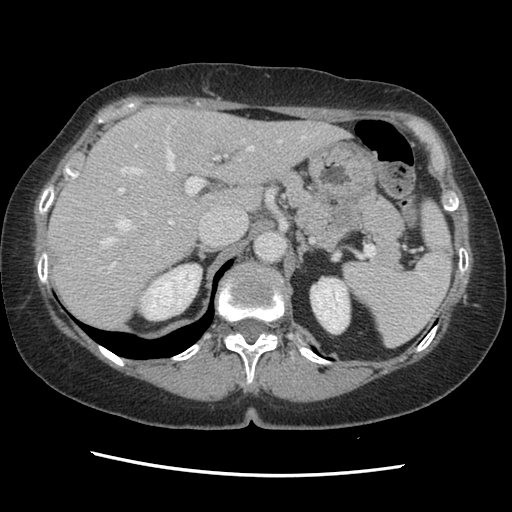 CT image | 512x512 px
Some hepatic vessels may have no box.
Segmented structures:
- hepatic vessel (most prominent 15 of 19): 107 262 115 270, 213 156 217 158, 119 188 124 192, 167 126 169 131, 247 146 252 150, 135 144 137 146, 241 139 244 142, 169 220 172 223, 301 136 305 138, 101 237 113 246, 166 149 173 170, 117 219 133 229, 143 211 146 214, 120 167 141 174, 186 177 202 193